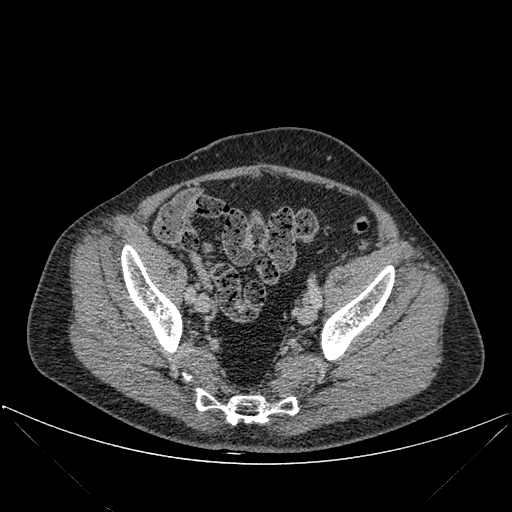
Image size 512x512 | CT image

Segmented structures:
* bone: l=196, t=388, r=298, b=425; l=121, t=245, r=181, b=352; l=321, t=265, r=394, b=359